Field of view 240x240 mm; 240x240; Slice 79 of 155
FLAIR magnetic resonance.
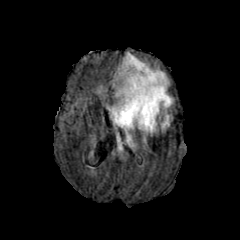
T1-weighted magnetic resonance.
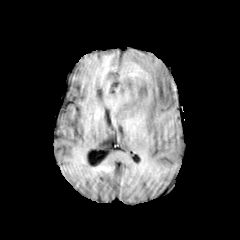
Post-contrast T1-weighted MR image.
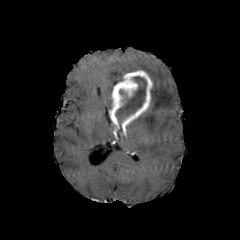
T2-weighted MR.
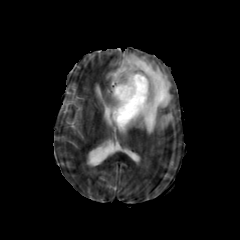
3 edema regions are located at {"x1": 111, "y1": 52, "x2": 173, "y2": 134}, {"x1": 117, "y1": 136, "x2": 122, "y2": 151}, {"x1": 160, "y1": 113, "x2": 170, "y2": 129}. The non-enhancing tumor core appears at {"x1": 116, "y1": 76, "x2": 146, "y2": 126}. The enhancing tumor is located at {"x1": 109, "y1": 70, "x2": 152, "y2": 126}.